Slice index 340, CT 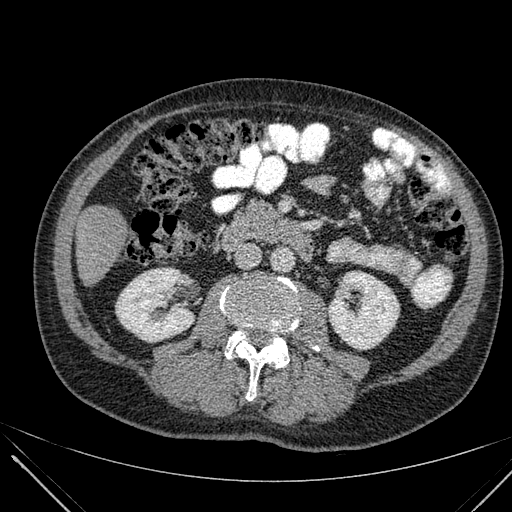 2 kidney regions are bounded by (left=329, top=272, right=398, bottom=348), (left=116, top=268, right=193, bottom=341). The liver appears at (left=76, top=205, right=134, bottom=285).